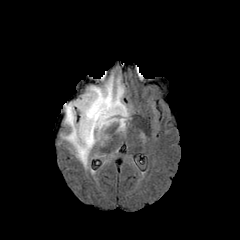
FLAIR MR.
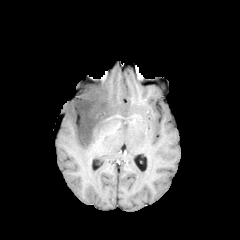
T1-weighted MRI.
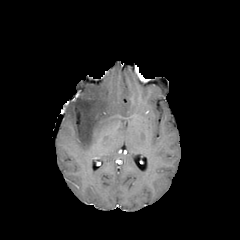
Post-contrast T1-weighted MR image of the same slice.
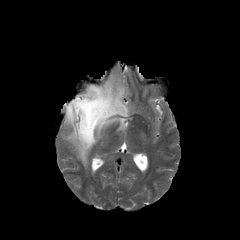
T2-weighted MR.
Segmented structures:
* edema: bbox=[62, 75, 130, 168]
* non-enhancing tumor core: bbox=[70, 92, 111, 142]